Magnetic resonance | Image size 39x52 | Medial temporal lobe 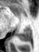
Posterior hippocampus at 18, 28, 31, 41.